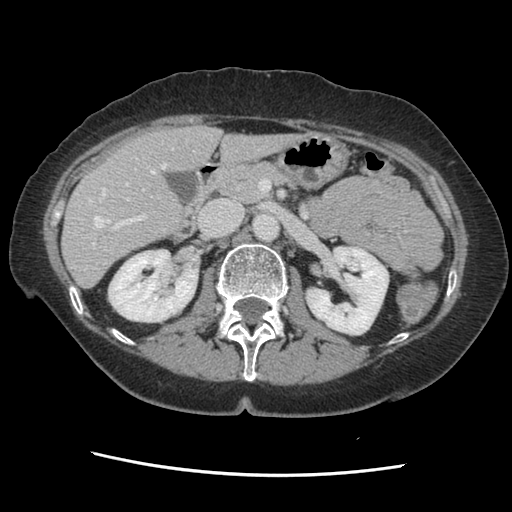
CT. Liver. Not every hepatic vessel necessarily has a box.
9 hepatic vessel regions appear at 88 199 92 202, 92 242 95 245, 151 169 155 173, 126 183 128 185, 125 198 130 199, 100 187 105 201, 94 217 109 227, 114 214 145 227, 162 163 165 168.